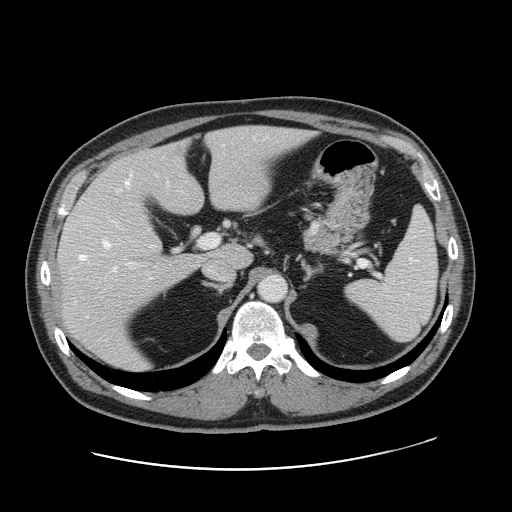

Computed tomography. 512x512 px.
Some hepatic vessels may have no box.
Findings:
• hepatic vessel: left=117, top=189, right=120, bottom=190; left=305, top=131, right=309, bottom=133; left=173, top=249, right=177, bottom=250; left=143, top=263, right=146, bottom=265; left=207, top=131, right=215, bottom=139; left=150, top=245, right=161, bottom=249; left=126, top=179, right=129, bottom=186; left=79, top=254, right=86, bottom=259; left=115, top=222, right=119, bottom=225; left=113, top=266, right=116, bottom=270; left=126, top=262, right=136, bottom=266; left=210, top=168, right=215, bottom=198; left=103, top=239, right=110, bottom=247